CT scan slice | Field of view 425x425 mm

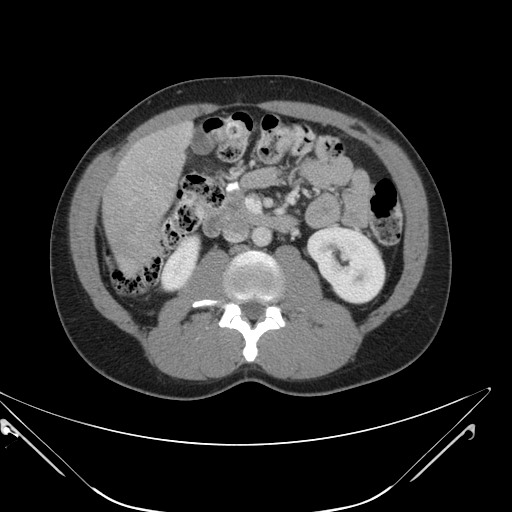

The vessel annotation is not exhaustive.
The liver tumor appears at (109, 220, 156, 266).